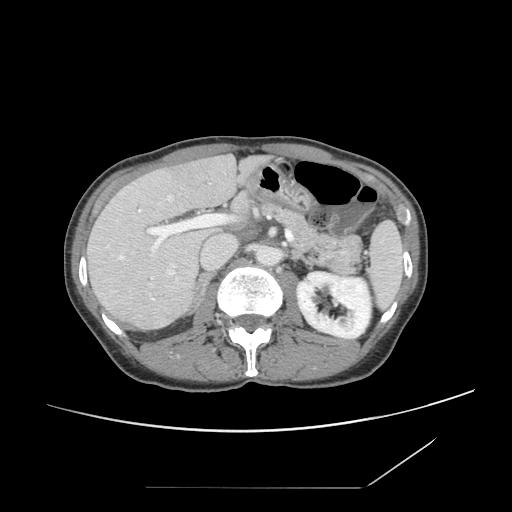
Abdomen; CT
Segmented structures:
• pancreas: rect(260, 201, 364, 277)